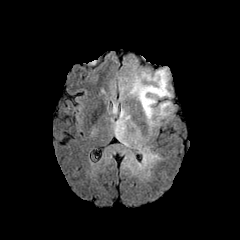
FLAIR MR.
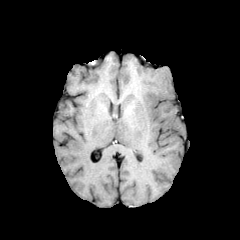
T1-weighted MR image.
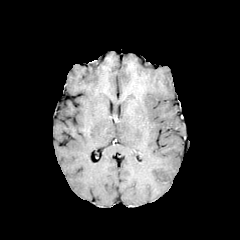
Post-contrast T1-weighted MR image.
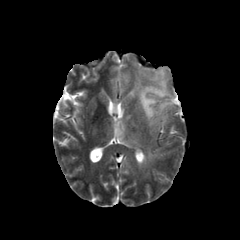
Same slice, T2-weighted MRI.
non-enhancing_tumor_core:
  - <box>135,70,163,96</box>
edema:
  - <box>130,68,171,127</box>
  - <box>115,119,125,136</box>